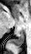 MR. Medial temporal lobe. Image size 31x54.
Posterior hippocampus: bounding box [10,32,23,46].